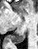

MR image, Medial temporal lobe

Segmented structures:
• posterior hippocampus: left=11, top=33, right=25, bottom=42